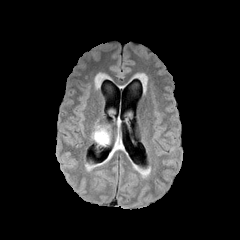
FLAIR MR image.
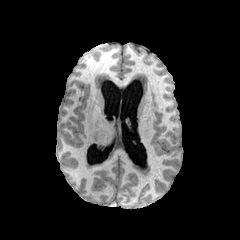
T1-weighted MR of the same slice.
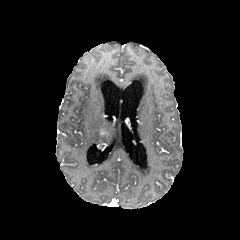
Post-contrast T1-weighted MR image of the same slice.
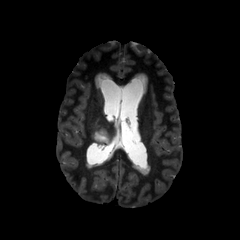
Same slice, T2-weighted MRI.
The enhancing tumor lies within [98,126,108,137]. The non-enhancing tumor core is located at [98,136,109,143]. The edema is at [91,124,103,145].